240x240, Head
FLAIR magnetic resonance.
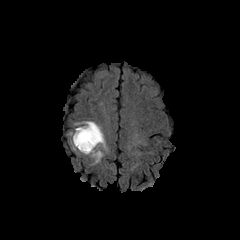
T1-weighted MRI.
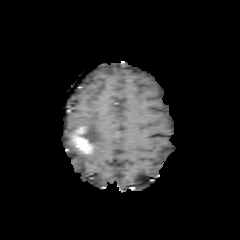
Post-contrast T1-weighted MR.
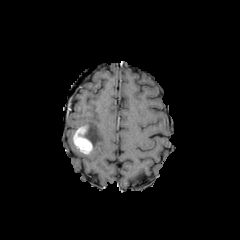
T2-weighted MR.
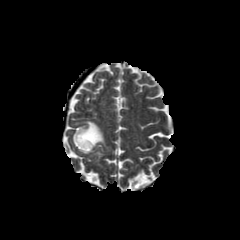
The edema lies within 82,121,105,162. The non-enhancing tumor core is located at 83,126,96,144. The enhancing tumor is at 73,125,92,154.